Field of view 240x240 mm.
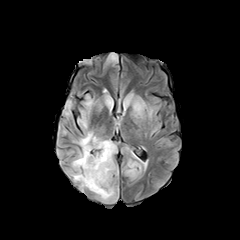
FLAIR MRI.
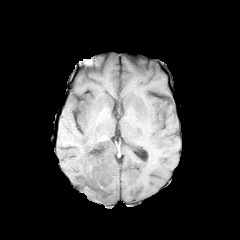
T1-weighted MRI.
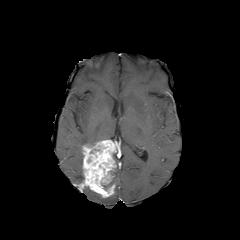
Same slice, post-contrast T1-weighted MRI.
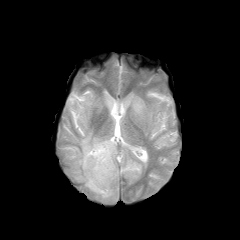
T2-weighted MRI.
The enhancing tumor is located at x1=82 y1=140 x2=116 y2=197. 5 edema regions are located at x1=123 y1=94 x2=145 y2=119, x1=64 y1=100 x2=73 y2=116, x1=75 y1=94 x2=108 y2=146, x1=100 y1=196 x2=115 y2=203, x1=68 y1=147 x2=83 y2=185.